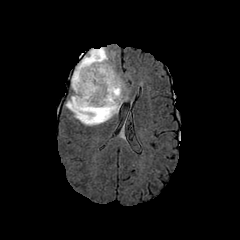
FLAIR MRI.
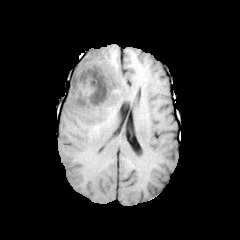
T1-weighted magnetic resonance.
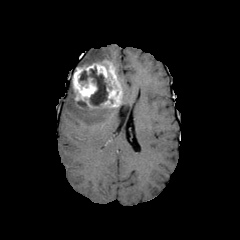
Post-contrast T1-weighted MR.
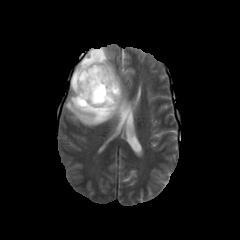
T2-weighted MRI of the same slice.
Non-enhancing tumor core: bounding box [89, 69, 107, 106], [80, 71, 88, 80], [80, 59, 95, 65].
Edema: bounding box [65, 91, 121, 126], [84, 47, 110, 62].
Enhancing tumor: bounding box [72, 60, 122, 107].